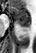
Hippocampus, MR image

Anterior hippocampus: bounding box (left=10, top=7, right=29, bottom=23).
Posterior hippocampus: bounding box (left=18, top=24, right=29, bottom=27).